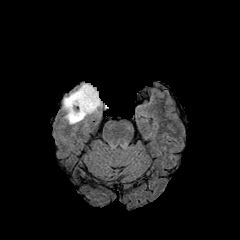
FLAIR MR.
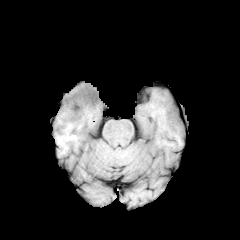
T1-weighted MR of the same slice.
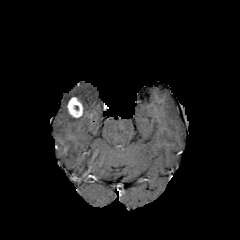
Post-contrast T1-weighted magnetic resonance of the same slice.
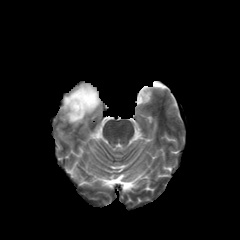
T2-weighted MRI.
Head
Findings:
- enhancing tumor: <bbox>67, 97, 83, 118</bbox>
- edema: <bbox>62, 83, 102, 124</bbox>